FLAIR MR image.
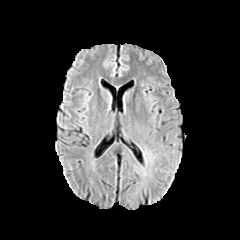
T1-weighted magnetic resonance.
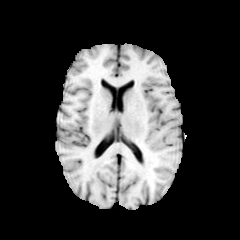
Post-contrast T1-weighted MRI.
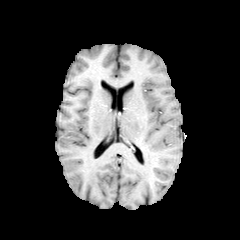
T2-weighted MR image.
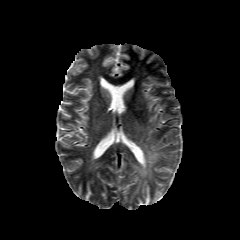
Head.
Edema at {"x1": 143, "y1": 150, "x2": 153, "y2": 165}.